Head, Image size 240x240
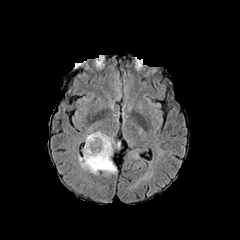
FLAIR MR image.
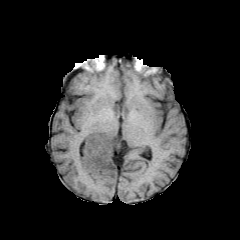
T1-weighted magnetic resonance of the same slice.
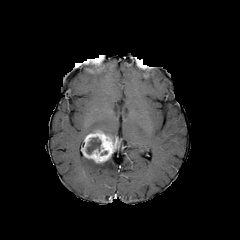
Same slice, post-contrast T1-weighted magnetic resonance.
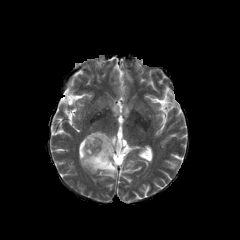
T2-weighted MR.
The edema appears at [x1=78, y1=156, x2=116, y2=175]. The non-enhancing tumor core is located at [x1=87, y1=138, x2=101, y2=153]. The enhancing tumor is bounded by [x1=81, y1=130, x2=121, y2=163].